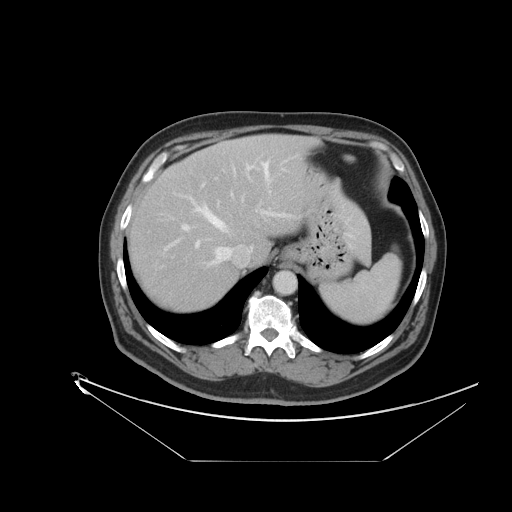 CT scan slice, Abdomen

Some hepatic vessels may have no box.
12 hepatic vessel regions are bounded by 261, 211, 290, 216; 256, 158, 258, 160; 207, 245, 252, 264; 166, 241, 177, 248; 231, 194, 232, 196; 182, 225, 188, 230; 261, 162, 271, 182; 196, 241, 199, 247; 246, 164, 256, 176; 233, 167, 235, 174; 183, 196, 228, 232; 269, 190, 270, 192.